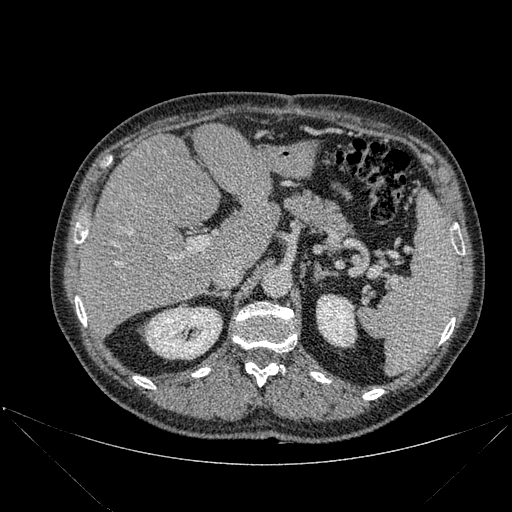

CT image; 512x512

<segmentation>
  <bone>75:222:87:243, 363:389:383:399, 133:376:155:388, 75:296:86:326, 245:362:284:386, 439:317:455:343, 192:367:210:377, 452:238:464:254, 311:372:330:382, 233:302:296:352</bone>
  <kidney>316:295:355:346, 145:306:221:359</kidney>
  <liver>194:123:279:270, 77:134:222:337</liver>
</segmentation>